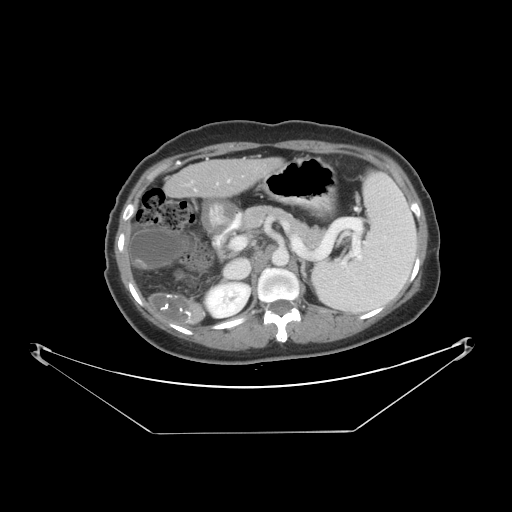 CT scan slice
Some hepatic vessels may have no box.
The hepatic vessel is located at 234,238,243,247. The liver tumor is bounded by 153,295,193,321.